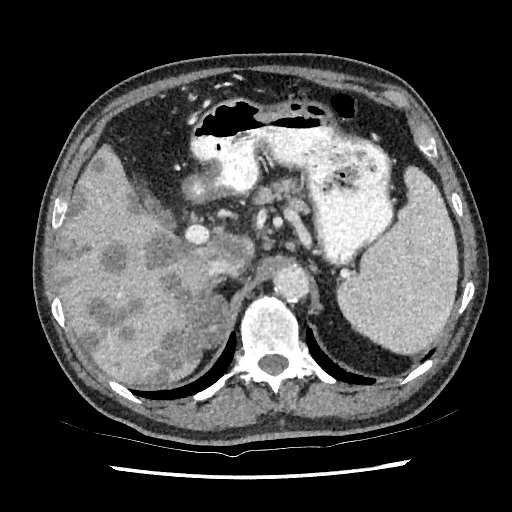

512x512 px. Abdomen. CT slice.

{
  "focal_liver_lesion": [
    "x1=79, y1=296, x2=138, y2=351",
    "x1=148, y1=272, x2=200, y2=382",
    "x1=92, y1=158, x2=102, y2=171",
    "x1=142, y1=330, x2=152, y2=340",
    "x1=211, y1=235, x2=247, y2=264",
    "x1=66, y1=188, x2=87, y2=222",
    "x1=146, y1=230, x2=197, y2=268",
    "x1=99, y1=242, x2=129, y2=275",
    "x1=58, y1=244, x2=89, y2=263",
    "x1=58, y1=268, x2=75, y2=291",
    "x1=126, y1=193, x2=145, y2=216",
    "x1=132, y1=375, x2=140, y2=382"
  ],
  "liver": [
    "x1=220, y1=233, x2=252, y2=270",
    "x1=166, y1=359, x2=198, y2=381",
    "x1=58, y1=145, x2=215, y2=382"
  ]
}